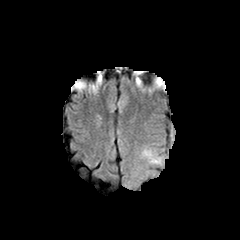
FLAIR MR image.
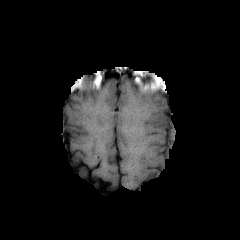
T1-weighted MR.
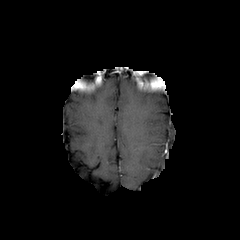
Post-contrast T1-weighted MR image.
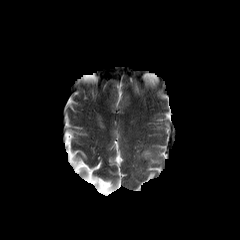
T2-weighted MRI.
Image size 240x240; Brain
{
  "edema": [
    "(x1=141, y1=148, x2=163, y2=177)"
  ]
}